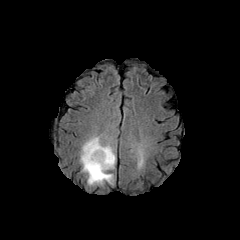
FLAIR MRI.
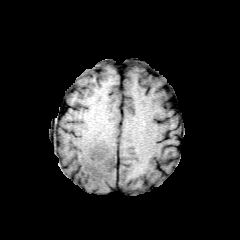
T1-weighted MR of the same slice.
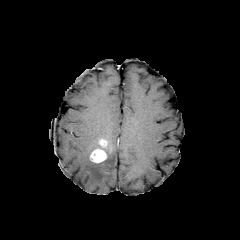
Post-contrast T1-weighted magnetic resonance of the same slice.
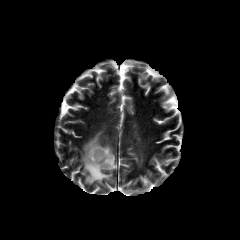
T2-weighted MR image of the same slice.
{"edema": ["box(79, 132, 116, 186)", "box(128, 145, 143, 167)"], "enhancing_tumor": ["box(89, 139, 113, 162)"]}